Slice index 419 | Field of view 339x339 mm | CT image
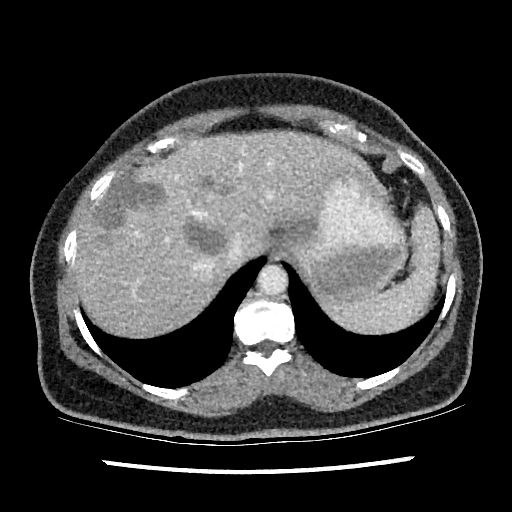 4 hepatic lesion regions appear at 204,175,217,188; 97,174,163,229; 186,223,227,253; 100,235,110,242. The liver is bounded by 76,132,383,335.